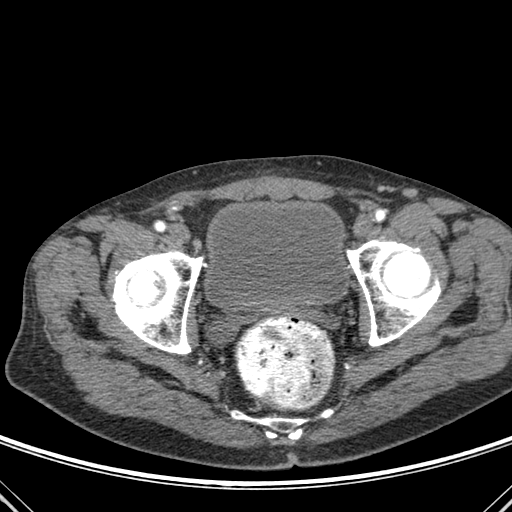 CT slice; 512x512

* urinary bladder: [236,302,275,313], [207,200,349,306]
* bone: [346,240,440,346], [113,251,205,354], [266,431,276,438], [320,410,332,417], [231,411,307,439]